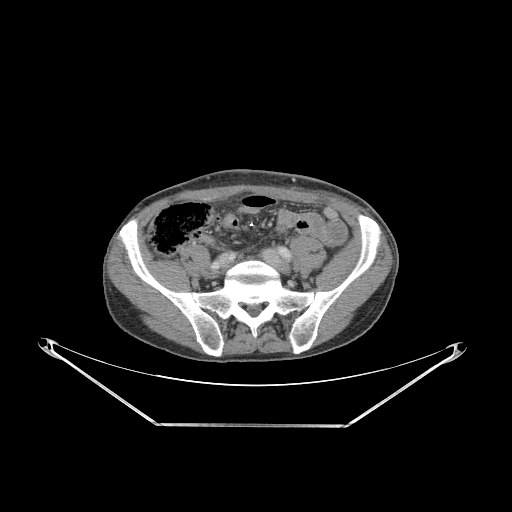 Image size 512x512 | Computed tomography
bone:
  - [x1=119, y1=215, x2=380, y2=355]